MR image
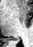

<segmentation>
  <posterior_hippocampus>[x1=14, y1=38, x2=19, y2=40]</posterior_hippocampus>
</segmentation>